Computed tomography. Abdomen. Slice 595 of 685.
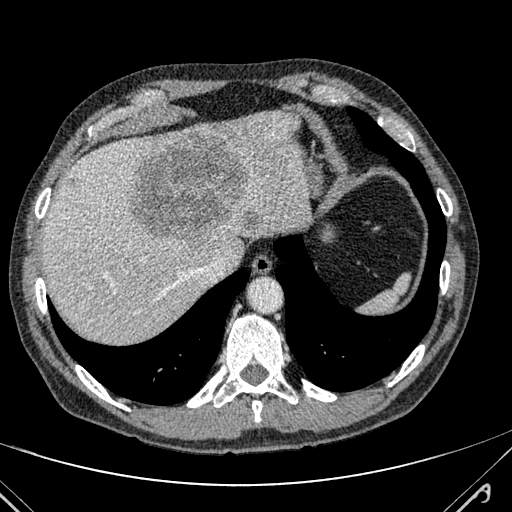

liver: 42:112:309:341 | focal liver lesion: 69:177:77:186, 132:133:247:246, 243:211:262:229